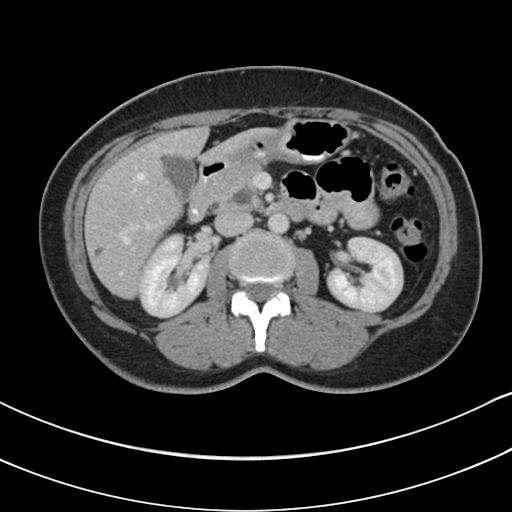
Computed tomography | Image size 512x512
Findings:
• pancreatic tumor: l=229, t=186, r=255, b=206
• pancreas: l=199, t=160, r=264, b=215